Liver, Computed tomography 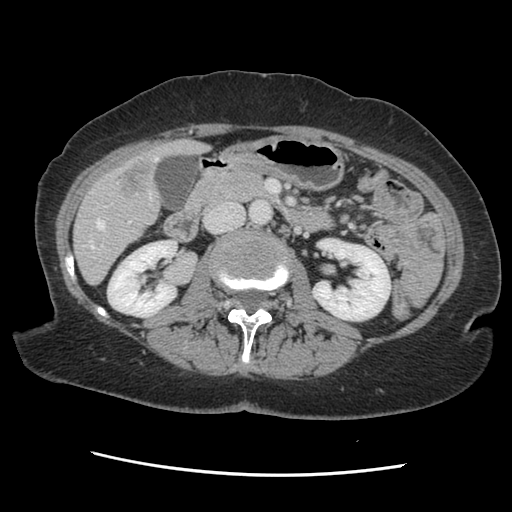 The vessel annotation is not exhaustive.
Hepatic vessel at <bbox>149, 191, 151, 198</bbox>, <bbox>85, 242, 94, 248</bbox>, <bbox>154, 158, 157, 160</bbox>, <bbox>97, 218, 104, 229</bbox>.
Liver tumor at <bbox>118, 161, 152, 196</bbox>.